CT slice | 512x512 | Liver
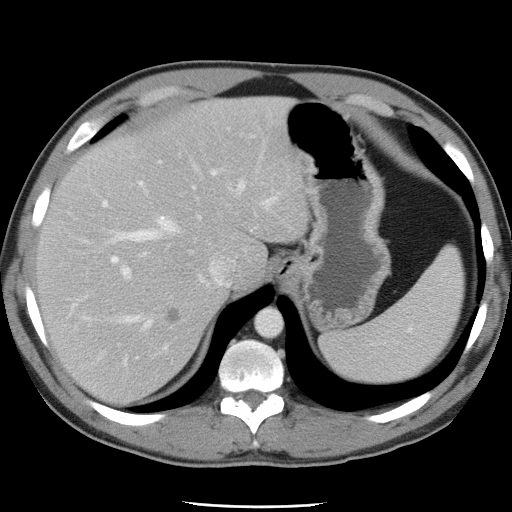
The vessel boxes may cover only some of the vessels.
Liver tumor at x1=165, y1=306, x2=183, y2=323.
Hepatic vessel at x1=233, y1=180, x2=244, y2=194; x1=116, y1=315, x2=152, y2=329; x1=142, y1=253, x2=145, y2=255; x1=262, y1=199, x2=272, y2=205; x1=102, y1=201, x2=108, y2=207; x1=83, y1=316, x2=90, y2=319; x1=193, y1=186, x2=194, y2=187; x1=199, y1=276, x2=204, y2=282; x1=211, y1=170, x2=215, y2=174; x1=209, y1=258, x2=231, y2=288; x1=139, y1=181, x2=141, y2=184; x1=110, y1=256, x2=130, y2=279; x1=108, y1=215, x2=180, y2=242; x1=197, y1=215, x2=200, y2=219.